CT; Abdomen
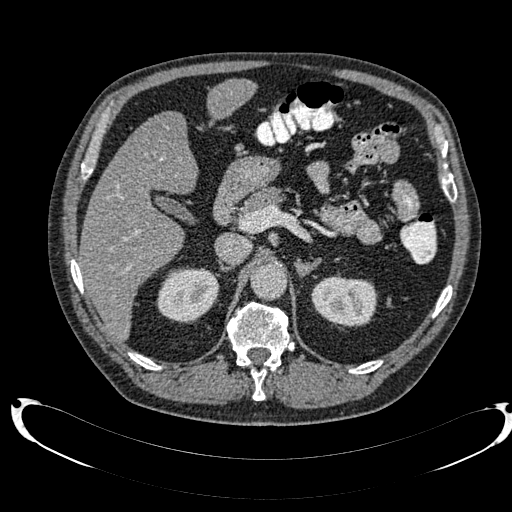
<segmentation>
  <kidney><bbox>157, 268, 218, 322</bbox>, <bbox>311, 276, 376, 326</bbox></kidney>
  <liver><bbox>208, 79, 256, 118</bbox>, <bbox>80, 118, 197, 340</bbox></liver>
  <liver_lesion><bbox>149, 113, 184, 139</bbox></liver_lesion>
</segmentation>